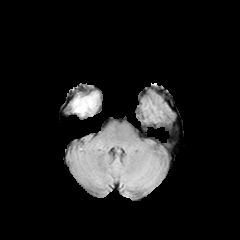
FLAIR MR.
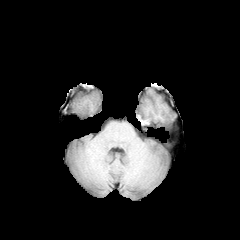
T1-weighted magnetic resonance.
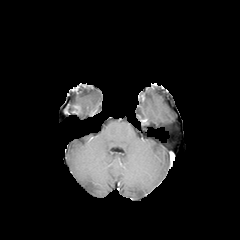
Post-contrast T1-weighted MR image of the same slice.
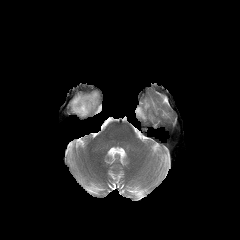
T2-weighted MR of the same slice.
enhancing tumor: 72:105:80:114 | edema: 71:92:98:116